FLAIR magnetic resonance.
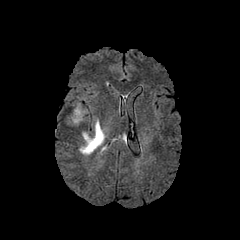
T1-weighted MRI.
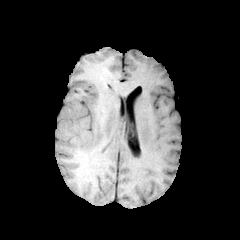
Post-contrast T1-weighted MR.
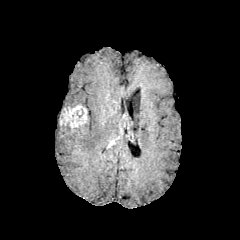
T2-weighted magnetic resonance.
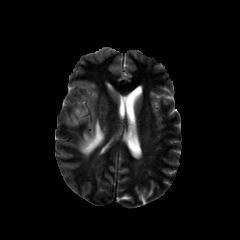
Brain
Non-enhancing tumor core at x1=58, y1=109, x2=86, y2=127.
Edema at x1=79, y1=118, x2=106, y2=155.
Enhancing tumor at x1=73, y1=106, x2=86, y2=119.